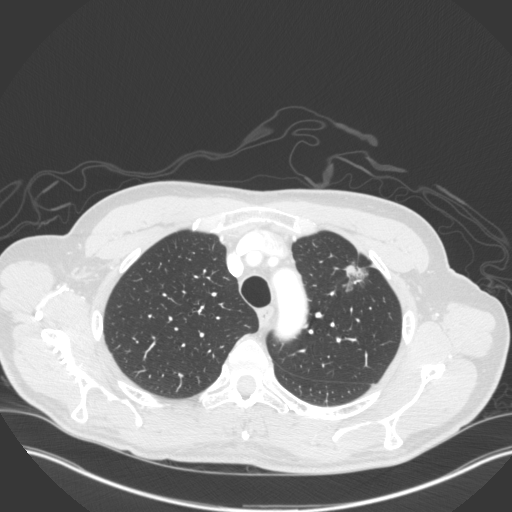
Computed tomography
Lung tumor — [342,259,368,292].